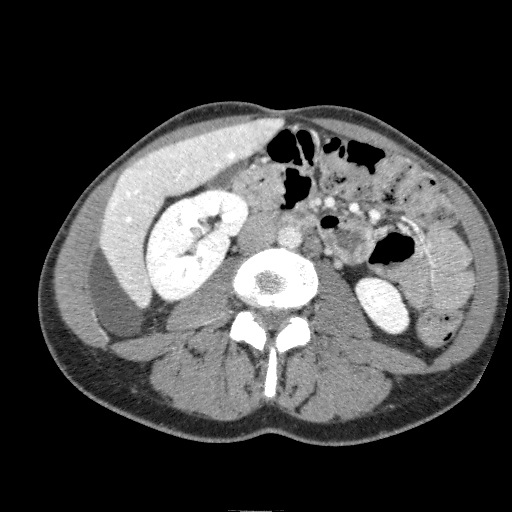

512x512. CT scan slice.

• liver: <box>100,118,283,306</box>
• kidney: <box>356,279,407,332</box>, <box>147,190,247,299</box>